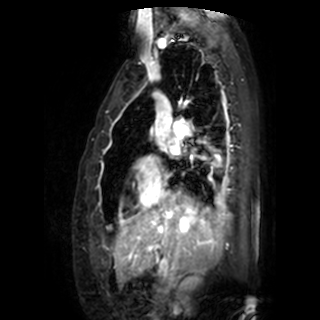 MRI. Cardiac.

left_atrium:
  - 169, 141, 178, 152